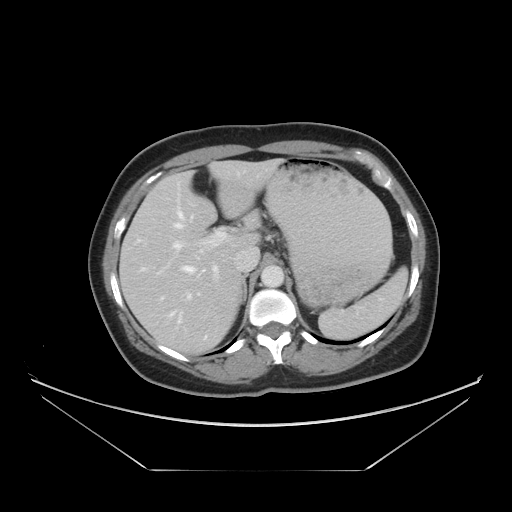
CT; Abdomen

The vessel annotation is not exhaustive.
<segmentation>
  <hepatic_vessel><bbox>188, 201, 195, 205</bbox>, <bbox>186, 268, 191, 270</bbox>, <bbox>214, 267, 218, 271</bbox>, <bbox>173, 243, 181, 248</bbox></hepatic_vessel>
</segmentation>